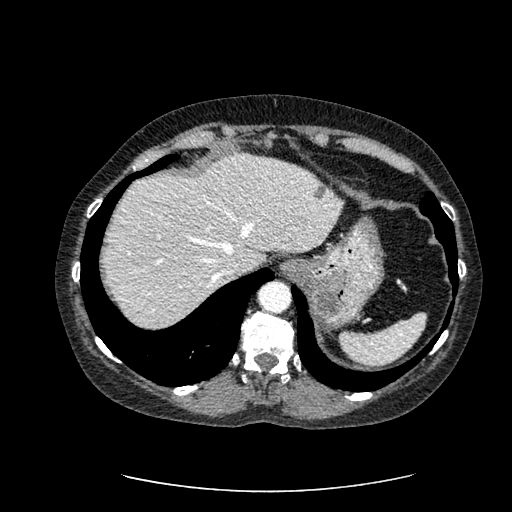

Image size 512x512, Computed tomography, Abdomen
liver:
  - [104,154,340,327]
focal_liver_lesion:
  - [314,184,326,198]